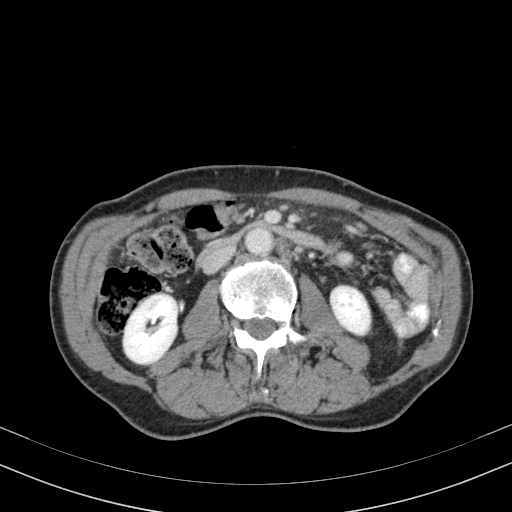
CT slice | Abdomen
Annotated regions:
• kidney: box(331, 286, 369, 334); box(124, 294, 176, 363)